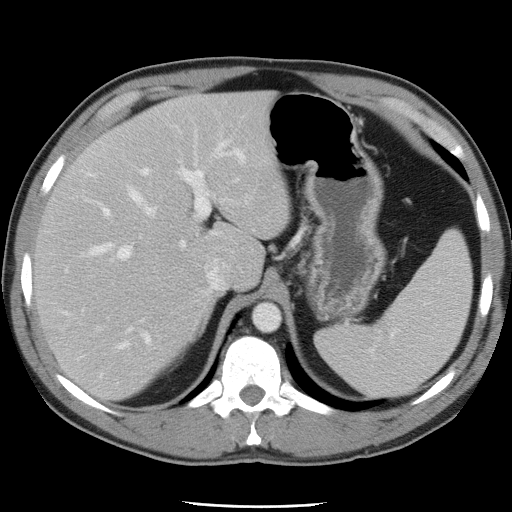
Abdomen. CT slice.

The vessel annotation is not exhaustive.
14 hepatic vessel regions are bounded by (left=205, top=258, right=227, bottom=292), (left=215, top=143, right=224, bottom=154), (left=233, top=149, right=242, bottom=158), (left=179, top=168, right=209, bottom=217), (left=141, top=332, right=150, bottom=342), (left=180, top=240, right=184, bottom=247), (left=100, top=204, right=110, bottom=216), (left=119, top=344, right=125, bottom=347), (left=66, top=312, right=68, bottom=314), (left=127, top=185, right=155, bottom=216), (left=86, top=242, right=131, bottom=259), (left=125, top=341, right=127, bottom=342), (left=142, top=169, right=148, bottom=173), (left=127, top=327, right=132, bottom=330).